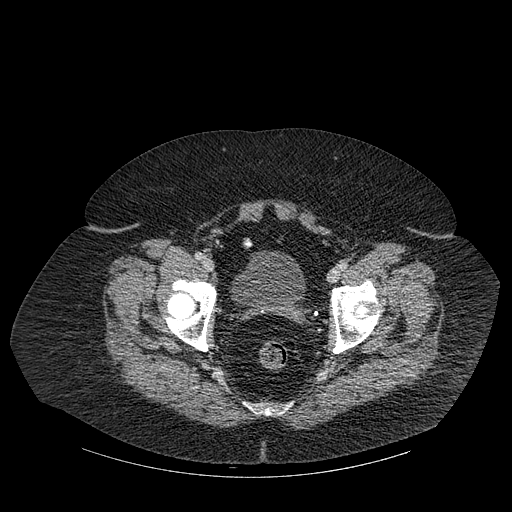 Pelvis | Image size 512x512 | CT image

3 bone regions are bounded by region(331, 280, 379, 353); region(243, 402, 292, 414); region(166, 279, 216, 351). The urinary bladder is bounded by region(232, 250, 306, 319).